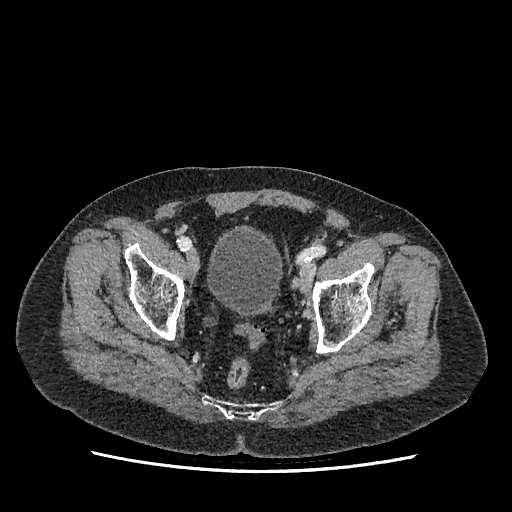 Computed tomography. Lower abdomen.

The urinary bladder is bounded by 207, 231, 281, 313.